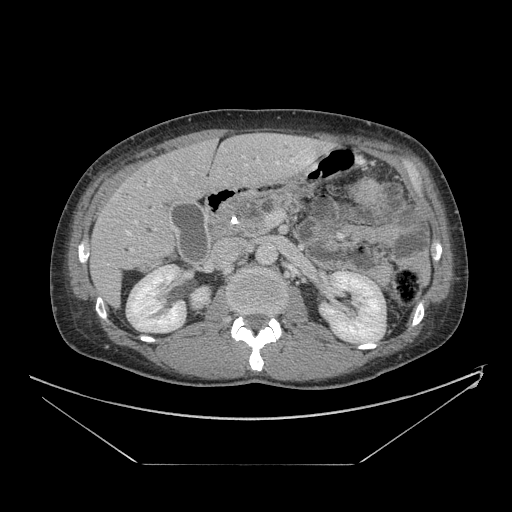

CT scan slice
The pancreas is at <box>214,187,303,238</box>. The pancreatic tumor appears at <box>228,196,262,226</box>.